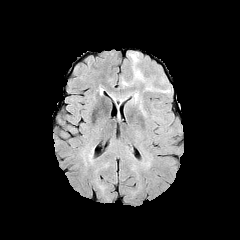
FLAIR MR image.
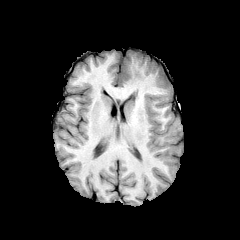
T1-weighted MRI.
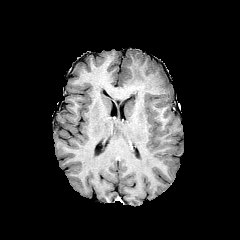
Same slice, post-contrast T1-weighted MR.
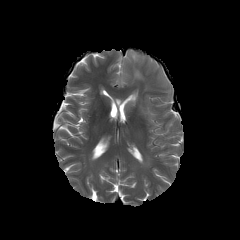
Same slice, T2-weighted MRI.
Head, 240x240 px
{
  "edema": [
    "(x1=128, y1=89, x2=146, y2=115)",
    "(x1=119, y1=52, x2=151, y2=92)"
  ]
}